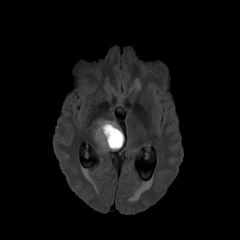
FLAIR MRI.
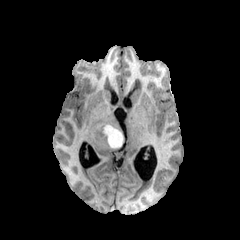
Same slice, T1-weighted magnetic resonance.
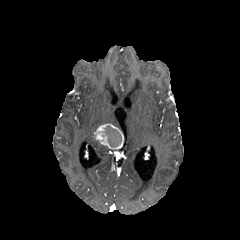
Same slice, post-contrast T1-weighted magnetic resonance.
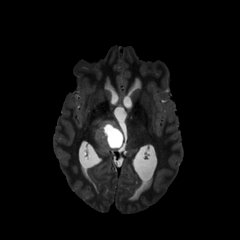
Same slice, T2-weighted MRI.
240x240
{
  "edema": [
    "rect(91, 128, 107, 151)",
    "rect(95, 119, 122, 132)"
  ],
  "enhancing_tumor": [
    "rect(94, 123, 123, 151)"
  ],
  "non-enhancing_tumor_core": [
    "rect(104, 125, 122, 147)"
  ]
}